CT | Slice index 118 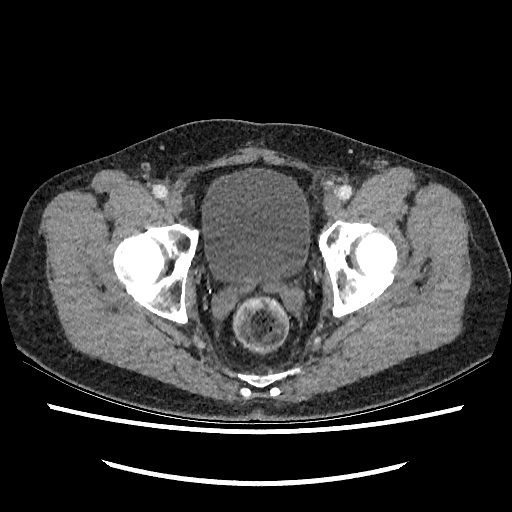 Segmented structures:
- urinary bladder: {"x1": 201, "y1": 168, "x2": 310, "y2": 283}